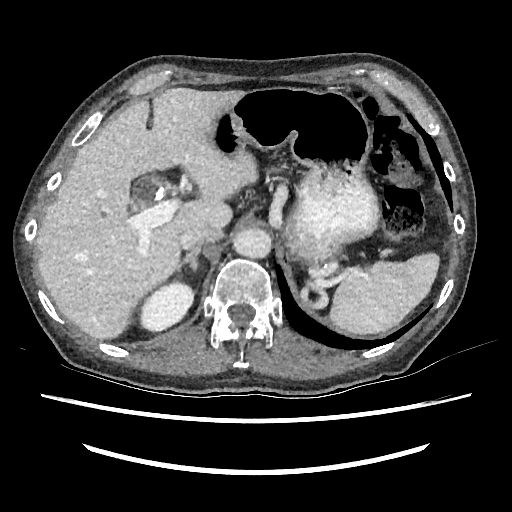 Liver | CT slice
The liver is bounded by rect(36, 89, 253, 337). The kidney appears at rect(142, 283, 193, 330).